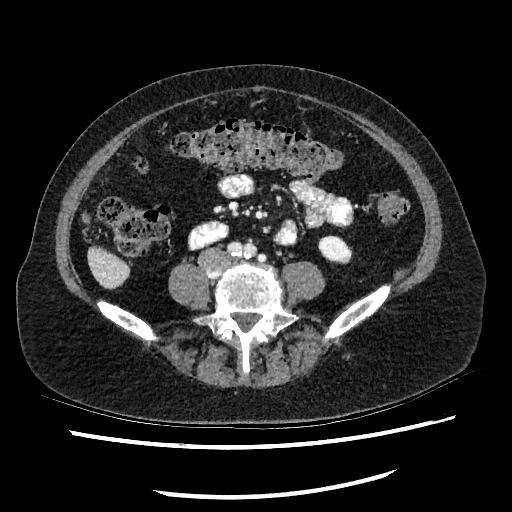

CT slice, 512x512
Segmented structures:
• kidney: l=319, t=237, r=349, b=260
• liver: l=87, t=247, r=128, b=287